Field of view 240 mm wide, 1.00 mm slice spacing. Brain.
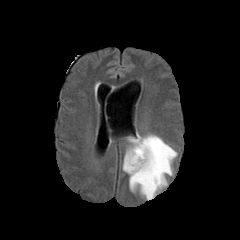
FLAIR MR image.
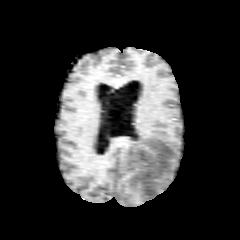
T1-weighted MRI.
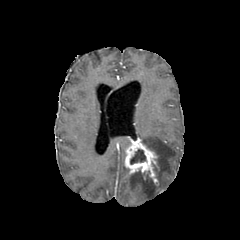
Post-contrast T1-weighted magnetic resonance.
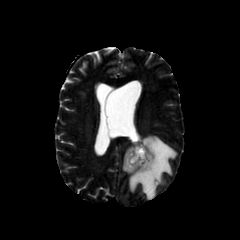
T2-weighted magnetic resonance.
Non-enhancing tumor core — x1=130, y1=149, x2=145, y2=163.
Edema — x1=122, y1=134, x2=177, y2=200.
Enhancing tumor — x1=124, y1=136, x2=158, y2=185.